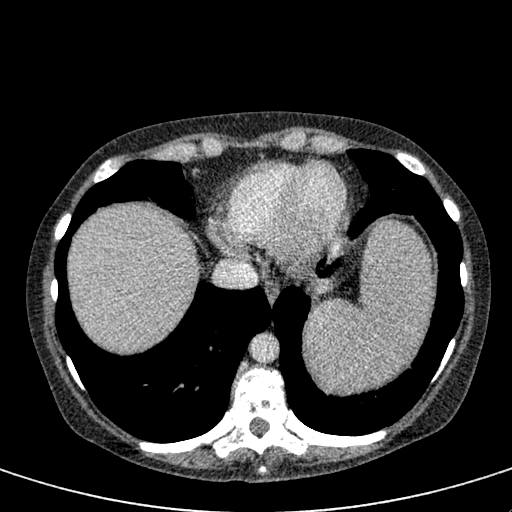

Liver. CT scan slice. {
  "liver": [
    {"x1": 69, "y1": 206, "x2": 195, "y2": 351},
    {"x1": 314, "y1": 278, "x2": 332, "y2": 294}
  ]
}